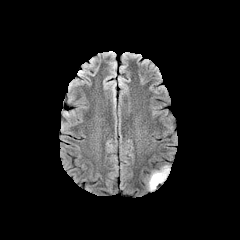
FLAIR MR image.
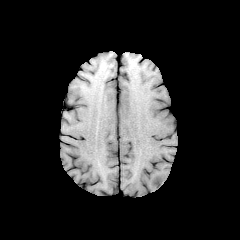
Same slice, T1-weighted MR.
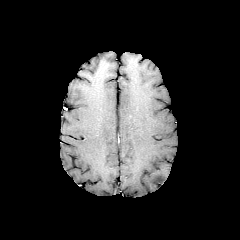
Same slice, post-contrast T1-weighted MR image.
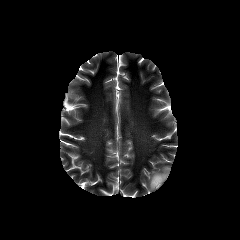
T2-weighted MR image.
edema:
  - x1=147, y1=165, x2=170, y2=190